CT image.
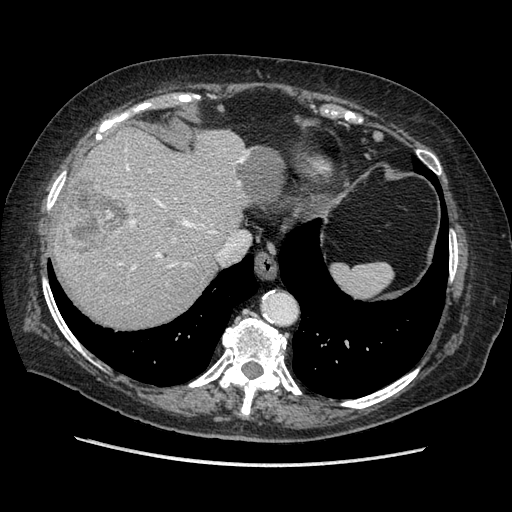 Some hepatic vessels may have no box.
<segmentation>
  <liver_tumor>bbox=[57, 175, 137, 258]</liver_tumor>
  <hepatic_vessel>bbox=[154, 198, 160, 204]; bbox=[169, 264, 172, 265]; bbox=[133, 266, 134, 267]; bbox=[182, 220, 189, 224]; bbox=[126, 164, 128, 168]; bbox=[157, 253, 160, 256]</hepatic_vessel>
</segmentation>